240x240 px. Slice index 93.
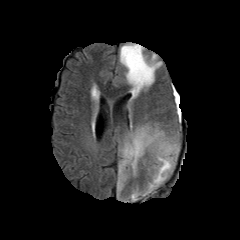
FLAIR MR.
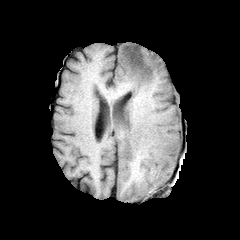
T1-weighted MR image.
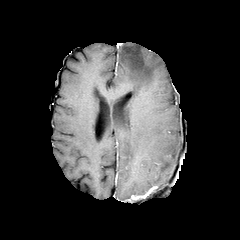
Post-contrast T1-weighted MR image.
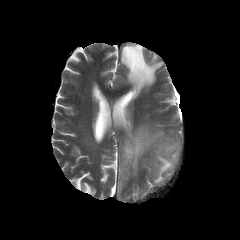
T2-weighted MRI.
Edema at region(122, 129, 163, 169); region(120, 43, 161, 97); region(118, 172, 125, 185); region(132, 140, 179, 195).
Non-enhancing tumor core at region(125, 46, 151, 77).